CT slice
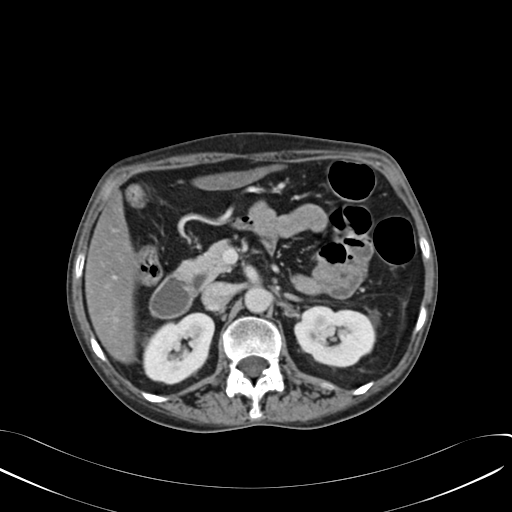

2 liver regions are located at bbox=[195, 164, 282, 188]; bbox=[86, 190, 136, 361]. 2 kidney regions appear at bbox=[145, 314, 213, 382]; bbox=[295, 307, 373, 365].